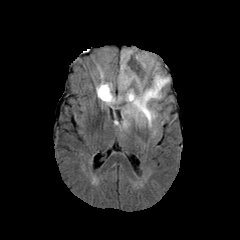
FLAIR MR image.
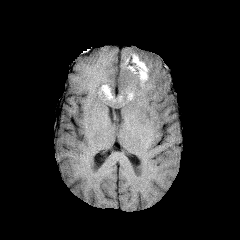
T1-weighted MR image.
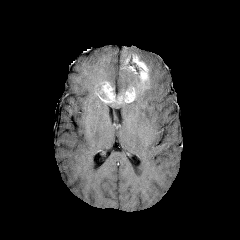
Same slice, post-contrast T1-weighted MR image.
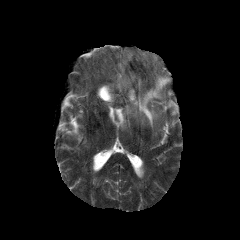
Same slice, T2-weighted MRI.
Non-enhancing tumor core — 111,84,143,105.
Enhancing tumor — 124,87,136,102; 137,63,148,90; 99,83,115,103.
Edema — 121,71,169,128; 116,50,141,92.